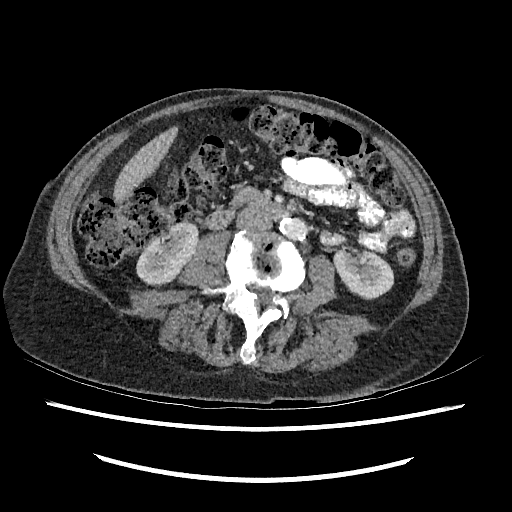
Abdomen; Computed tomography; 512x512 px

Kidney = (x1=334, y1=252, x2=393, y2=297), (x1=137, y1=224, x2=198, y2=284).
Liver = (x1=114, y1=127, x2=176, y2=199).